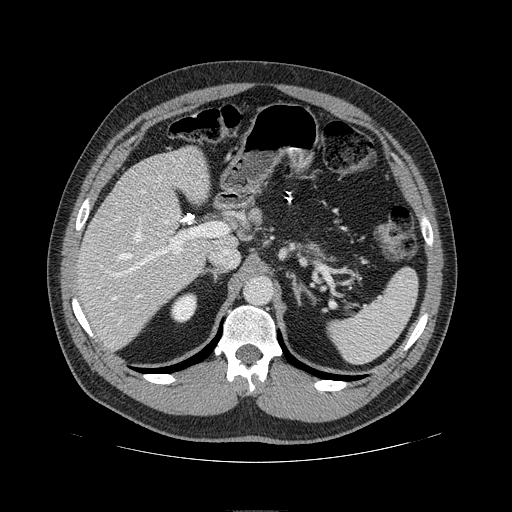
CT image

The pancreas is at rect(249, 208, 261, 222).